Abdomen. CT slice.

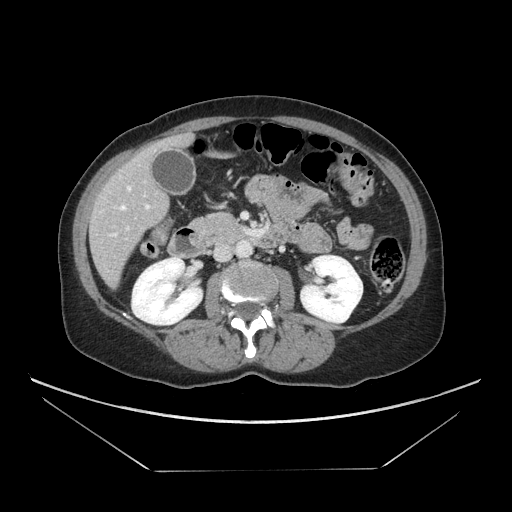
pancreas:
  - box(192, 211, 246, 245)